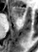
MRI slice
<segmentation>
  <anterior_hippocampus>x1=12, y1=7, x2=24, y2=17</anterior_hippocampus>
</segmentation>